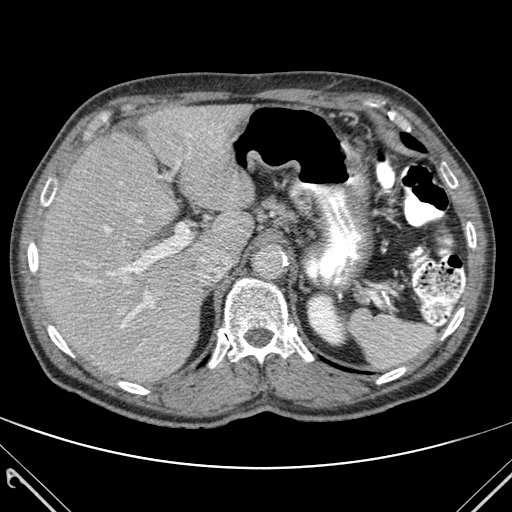
CT
<segmentation>
  <kidney>l=308, t=296, r=341, b=342</kidney>
  <bone>l=377, t=368, r=405, b=383; l=48, t=326, r=73, b=356; l=209, t=279, r=313, b=367; l=28, t=242, r=37, b=271; l=442, t=162, r=457, b=187; l=442, t=308, r=463, b=338; l=119, t=382, r=148, b=394; l=41, t=178, r=55, b=207; l=466, t=222, r=475, b=247</bone>
  <liver>l=40, t=104, r=254, b=382</liver>
  <lung>l=401, t=133, r=425, b=151</lung>
</segmentation>